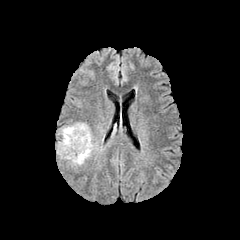
FLAIR magnetic resonance.
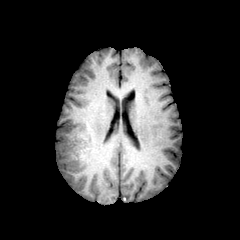
T1-weighted magnetic resonance.
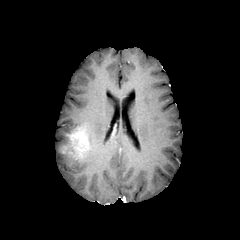
Same slice, post-contrast T1-weighted MR.
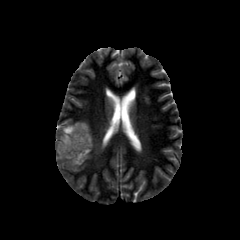
T2-weighted MRI.
Head. Image size 240x240.
enhancing_tumor:
  - (x1=61, y1=126, x2=88, y2=159)
edema:
  - (x1=57, y1=122, x2=98, y2=168)
non-enhancing_tumor_core:
  - (x1=58, y1=123, x2=91, y2=160)